CT, Slice index 172, Field of view 400x400 mm
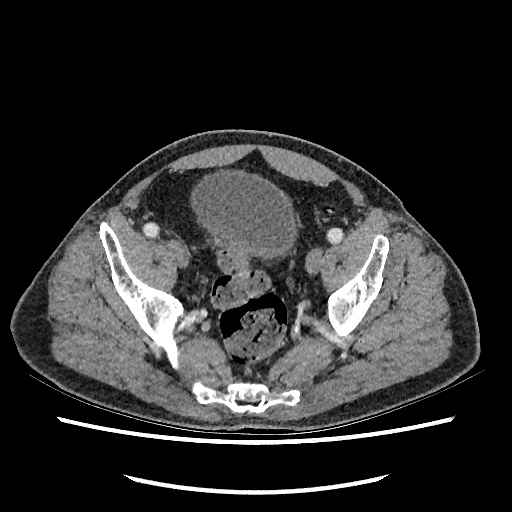
Annotated regions:
• urinary bladder: (192, 171, 296, 259)